240x240; Brain; Slice 120/155
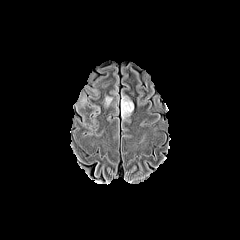
FLAIR MR.
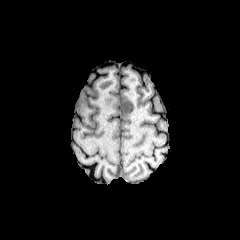
T1-weighted MRI of the same slice.
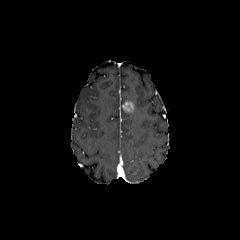
Post-contrast T1-weighted magnetic resonance.
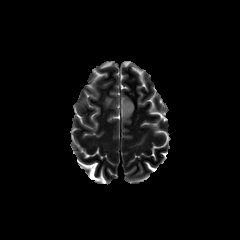
T2-weighted MR of the same slice.
Enhancing tumor: bounding box [122, 100, 134, 112].
Edema: bounding box [105, 96, 112, 105], [121, 93, 131, 118].